Image size 240x240 | Slice 71/155 | Head
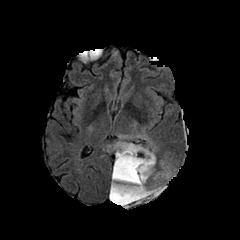
FLAIR MR.
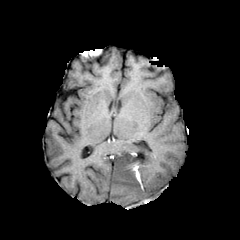
Same slice, T1-weighted magnetic resonance.
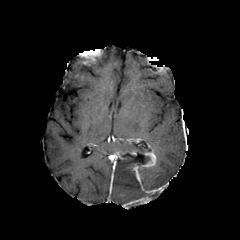
Same slice, post-contrast T1-weighted MR image.
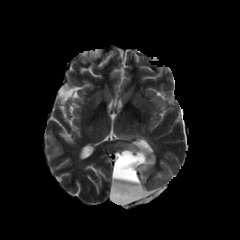
T2-weighted MR image of the same slice.
non-enhancing_tumor_core:
  - box=[109, 144, 157, 206]
enhancing_tumor:
  - box=[123, 196, 149, 206]
  - box=[140, 152, 155, 169]
  - box=[133, 164, 140, 181]
  - box=[144, 188, 162, 193]
edema:
  - box=[142, 165, 165, 188]
  - box=[114, 180, 143, 197]
  - box=[116, 142, 139, 151]